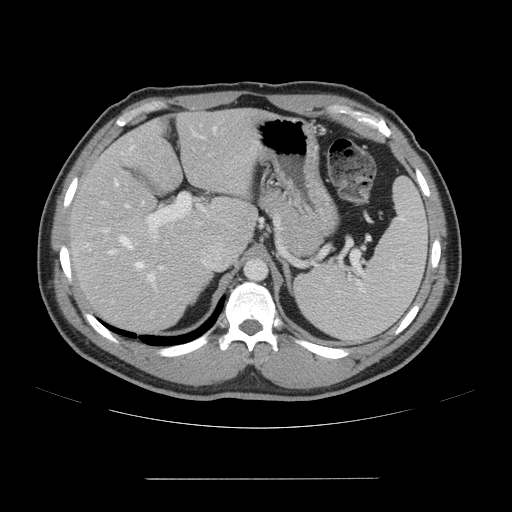

CT image
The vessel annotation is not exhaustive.
{
  "hepatic_vessel": [
    "109, 250, 114, 253",
    "197, 204, 202, 208",
    "114, 179, 118, 185",
    "158, 266, 162, 268",
    "147, 193, 190, 240",
    "102, 229, 107, 230",
    "120, 237, 131, 248",
    "101, 201, 105, 203",
    "130, 147, 132, 149",
    "192, 131, 195, 134",
    "136, 262, 142, 268",
    "125, 204, 128, 206",
    "214, 127, 216, 131",
    "147, 273, 154, 282"
  ]
}